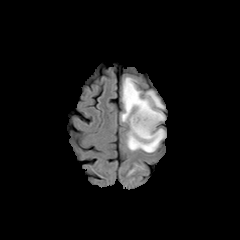
FLAIR MRI.
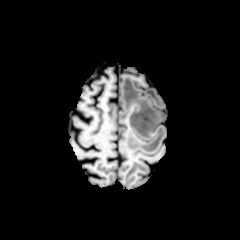
T1-weighted MR image.
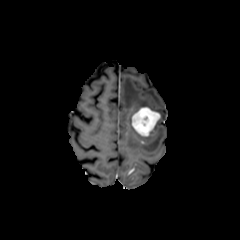
Same slice, post-contrast T1-weighted MR.
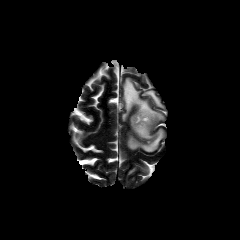
T2-weighted MR image.
<segmentation>
  <enhancing_tumor>rect(131, 107, 160, 136)</enhancing_tumor>
  <edema>rect(127, 116, 165, 152); rect(121, 77, 164, 121)</edema>
</segmentation>